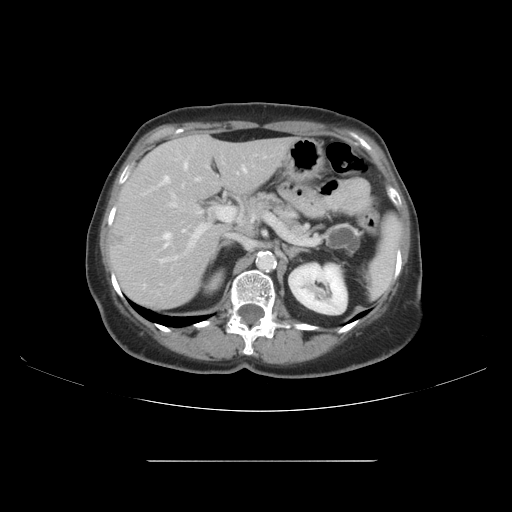
CT image; Abdomen
pancreatic_tumor:
  - (328,229,357,251)
pancreas:
  - (325,227,360,253)
  - (239,192,302,236)